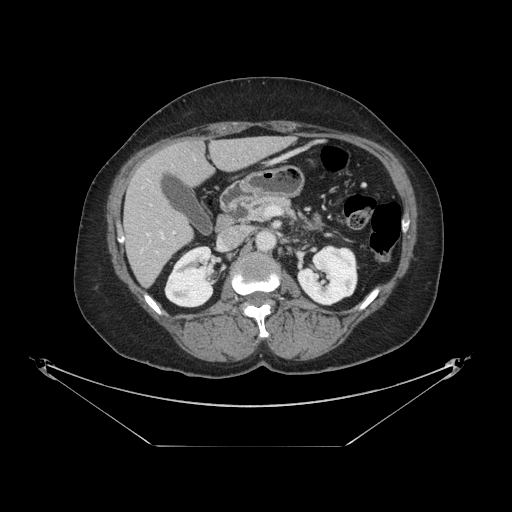
Image size 512x512, CT scan slice
<segmentation>
  <pancreas>(left=248, top=196, right=297, bottom=221)</pancreas>
</segmentation>